CT | 512x512 px | Field of view 437 mm wide, 0.80 mm slice spacing | Liver 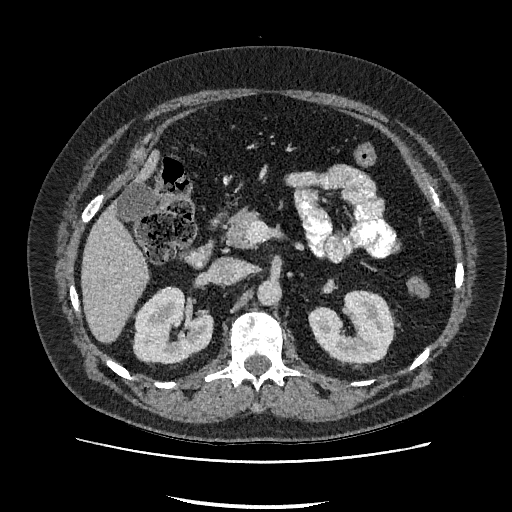
Kidney: bounding box (left=134, top=288, right=212, bottom=362), (left=309, top=292, right=392, bottom=362).
Liver: bounding box (left=81, top=203, right=148, bottom=341), (left=136, top=153, right=158, bottom=181).